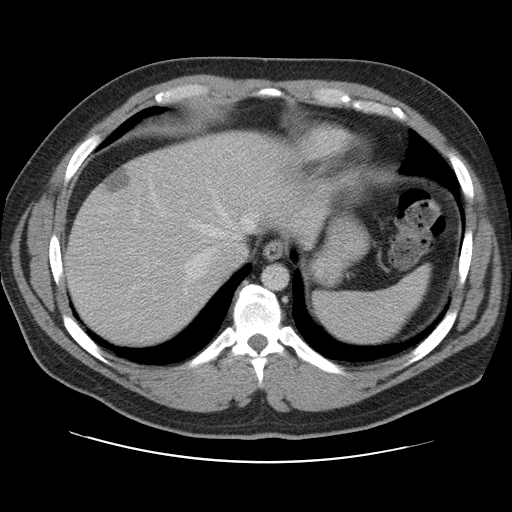
Abdomen | CT
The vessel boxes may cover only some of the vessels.
liver_tumor:
  - box(104, 170, 130, 192)
hepatic_vessel:
  - box(216, 201, 232, 227)
  - box(185, 263, 190, 279)
  - box(183, 201, 184, 203)
  - box(200, 270, 203, 273)
  - box(144, 255, 146, 259)
  - box(129, 249, 133, 253)
  - box(207, 213, 211, 214)
  - box(206, 179, 209, 182)
  - box(259, 190, 289, 202)
  - box(133, 256, 134, 258)
  - box(205, 256, 208, 258)
  - box(144, 265, 148, 266)
  - box(195, 275, 198, 277)
  - box(240, 213, 259, 232)